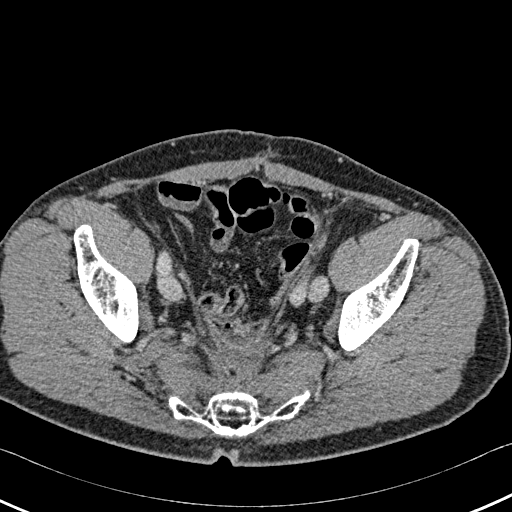
CT image
3 bone regions are bounded by region(74, 225, 138, 342); region(338, 239, 418, 350); region(169, 390, 309, 435).